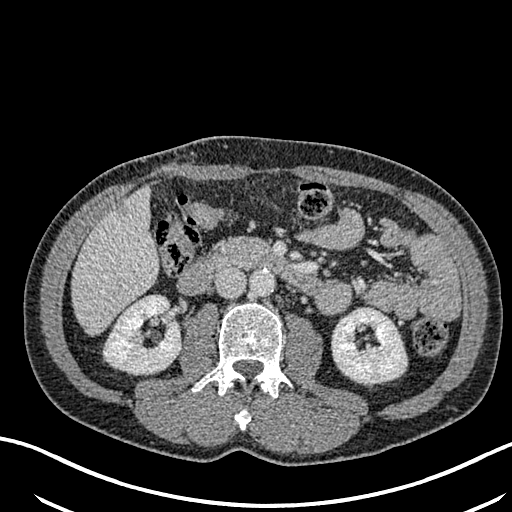 Abdomen, Image size 512x512, CT slice
2 kidney regions are bounded by 105 295 180 373, 332 308 406 382. The liver is located at 72 188 156 333. 2 liver lesion regions are located at 79 320 96 332, 116 205 128 217.